Brain; Slice 88/155
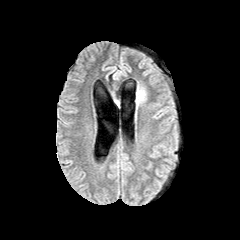
FLAIR magnetic resonance.
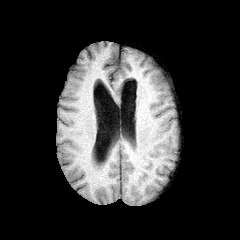
Same slice, T1-weighted MRI.
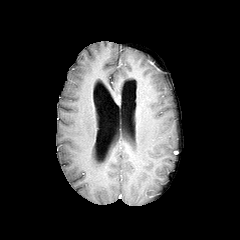
Same slice, post-contrast T1-weighted MR.
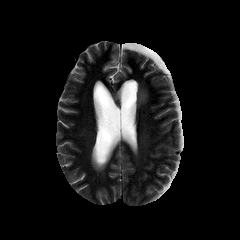
Same slice, T2-weighted MRI.
The edema is bounded by 136 84 146 107.